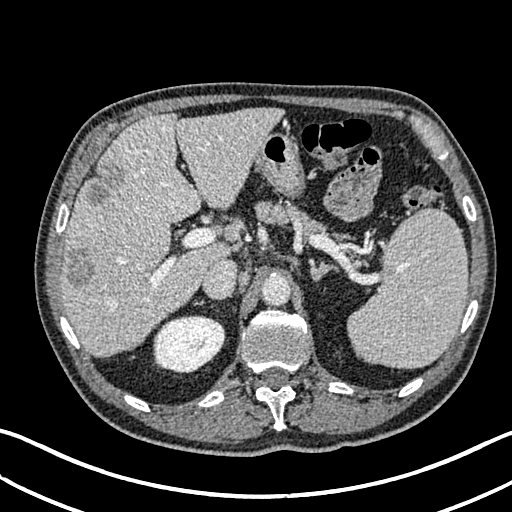
CT image | Abdomen | Image size 512x512

{"liver": ["(62,108,282,356)"], "focal_liver_lesion": ["(67,248,94,285)", "(85,159,125,203)"], "kidney": ["(155,317,223,371)"]}